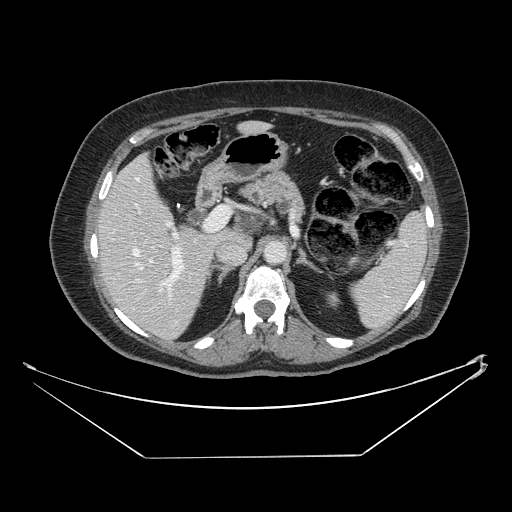 CT

pancreatic_tumor:
  - bbox(238, 213, 264, 235)
pancreas:
  - bbox(257, 217, 267, 235)
  - bbox(233, 170, 305, 238)